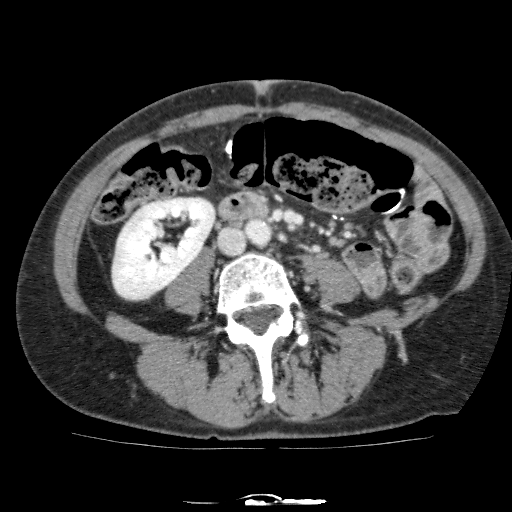

Computed tomography | Abdomen
Segmented structures:
• kidney: 113:198:214:298